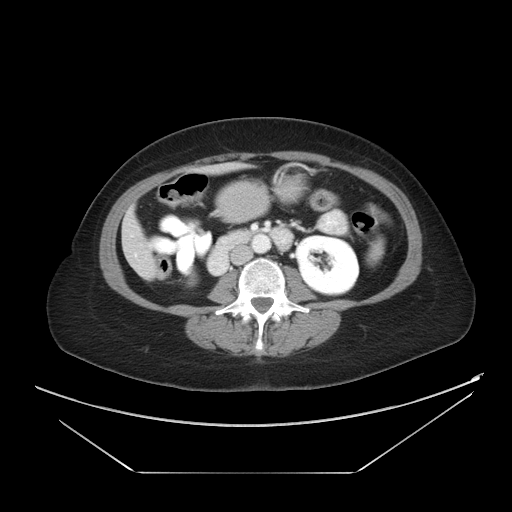 CT image. Abdomen. 512x512.
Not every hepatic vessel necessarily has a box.
hepatic vessel: <box>134,253,136,255</box>